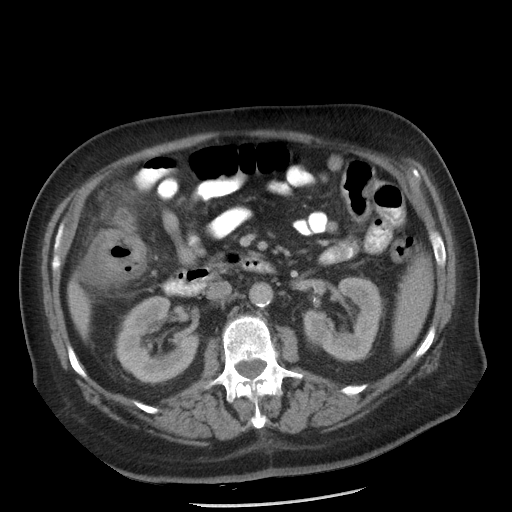 CT image
Findings:
* colon tumor: 86 230 145 282